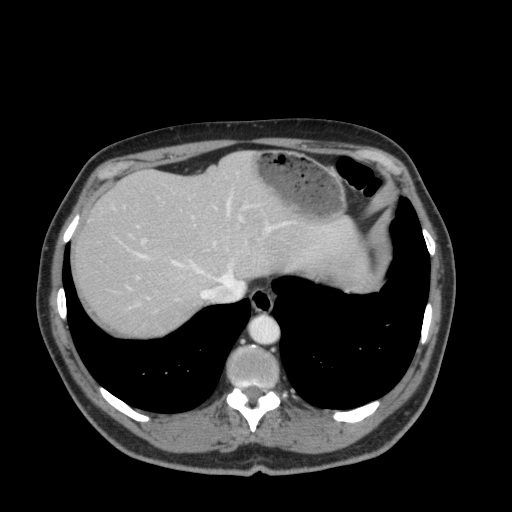 512x512. CT image.

The liver is at {"x1": 76, "y1": 152, "x2": 373, "y2": 335}.